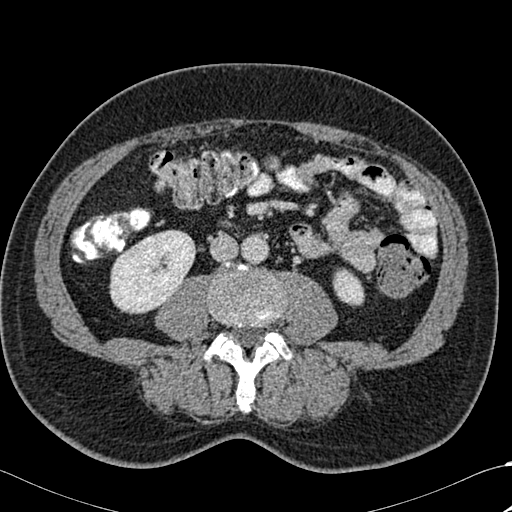 CT scan slice, 512x512, Abdomen

* bone: (204,263,291,411)
* kidney: (335,271,363,303), (110,231,194,312)